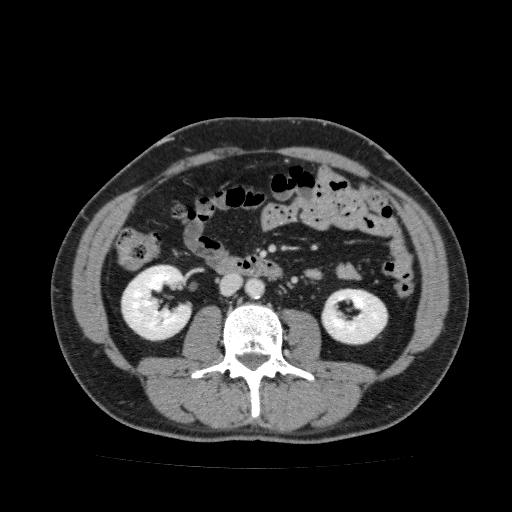
Abdomen; CT slice

2 kidney regions are bounded by (122, 265, 190, 339), (322, 289, 386, 343).